Computed tomography
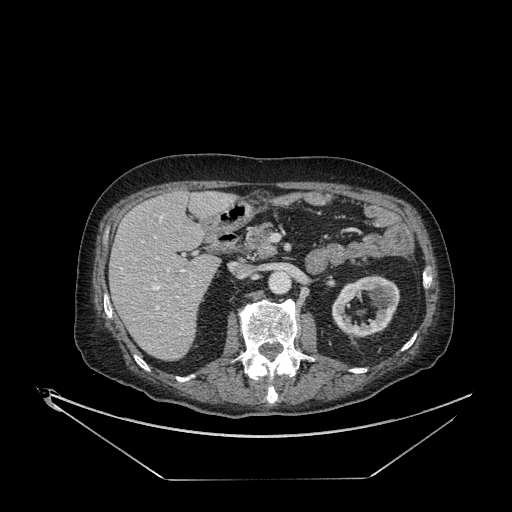

Kidney at 332, 276, 399, 336.
Liver at 110, 192, 235, 360.